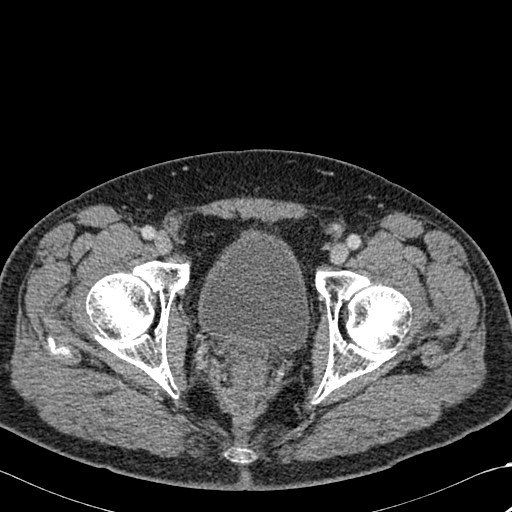

512x512. CT image.
Segmented structures:
* bone: 86,261,189,394; 48,338,69,354; 315,271,411,399; 235,449,246,462